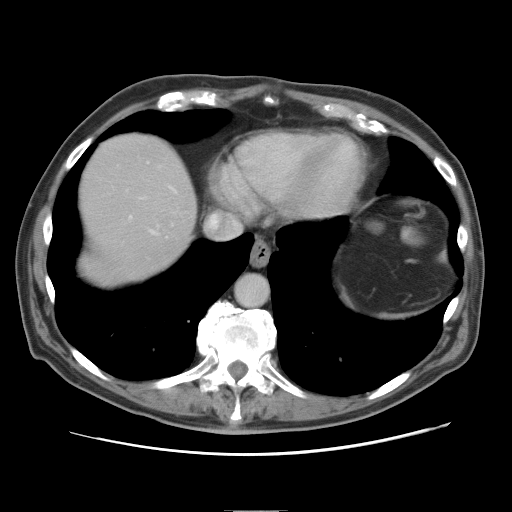
Liver | Computed tomography | 512x512
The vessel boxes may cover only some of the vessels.
Annotated regions:
- hepatic vessel: [130, 217, 132, 219], [151, 231, 158, 234], [141, 198, 143, 199]